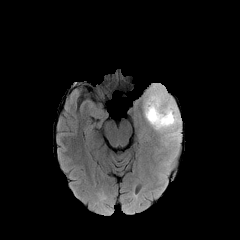
FLAIR MRI.
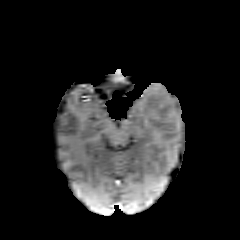
T1-weighted MR.
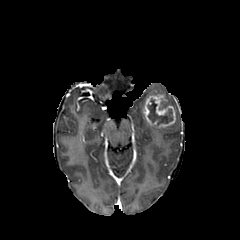
Post-contrast T1-weighted MR of the same slice.
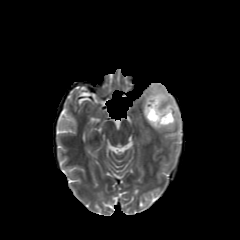
T2-weighted MR.
The enhancing tumor lies within box=[143, 94, 175, 128]. The edema is at box=[142, 83, 182, 169]. 2 non-enhancing tumor core regions appear at box=[160, 100, 170, 108]; box=[148, 99, 172, 124].